Slice 45/122 | CT slice | 512x512
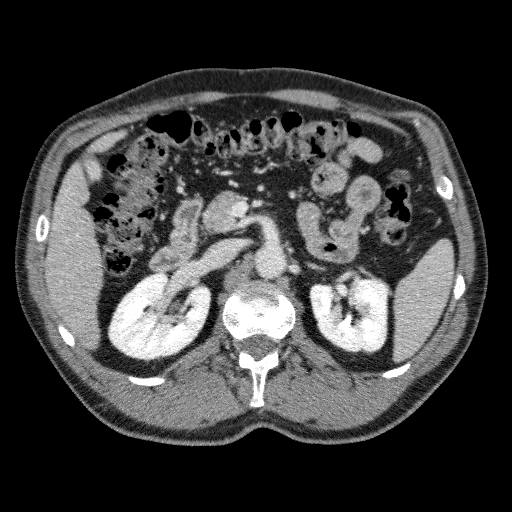
3 kidney regions appear at x1=337, y1=285, x2=346, y2=295; x1=311, y1=280, x2=387, y2=350; x1=109, y1=273, x2=209, y2=358. 2 liver regions are bounded by x1=45, y1=162, x2=102, y2=348; x1=88, y1=130, x2=127, y2=153.